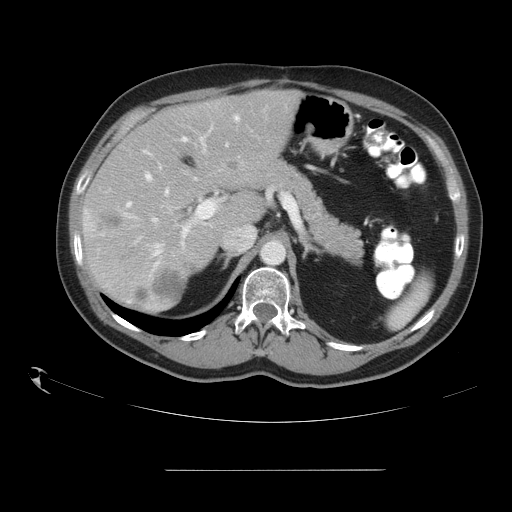 Liver; Computed tomography

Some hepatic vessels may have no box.
10 hepatic vessel regions are located at [126, 202, 131, 206], [194, 177, 196, 179], [182, 227, 188, 237], [165, 188, 168, 195], [226, 143, 228, 145], [196, 200, 214, 218], [152, 218, 157, 221], [234, 116, 239, 120], [182, 137, 186, 141], [146, 173, 151, 180]. 2 liver tumor regions are bounded by [135, 262, 195, 300], [95, 207, 119, 231].